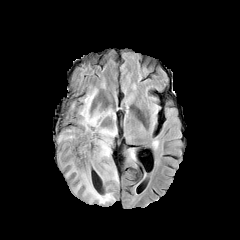
FLAIR MR image.
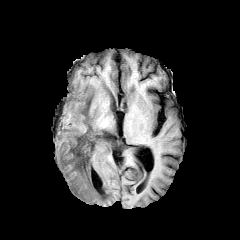
Same slice, T1-weighted MR.
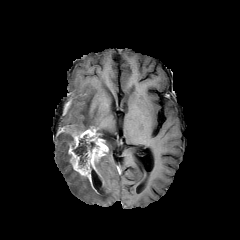
Post-contrast T1-weighted magnetic resonance of the same slice.
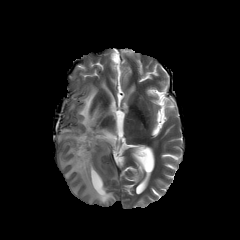
T2-weighted magnetic resonance.
240x240. Brain.
<segmentation>
  <enhancing_tumor>(left=68, top=128, right=107, bottom=188)</enhancing_tumor>
  <non-enhancing_tumor_core>(left=96, top=130, right=111, bottom=139), (left=70, top=135, right=98, bottom=167)</non-enhancing_tumor_core>
  <edema>(left=58, top=132, right=115, bottom=203), (left=77, top=88, right=118, bottom=184)</edema>
</segmentation>